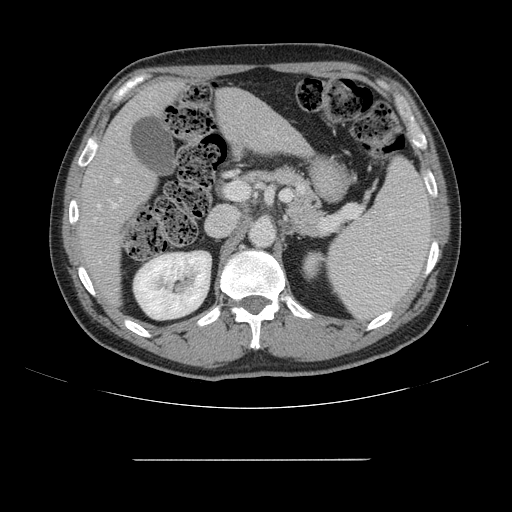
CT scan slice | Abdomen | Image size 512x512

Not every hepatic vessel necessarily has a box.
<segmentation>
  <hepatic_vessel><bbox>119, 199, 121, 201</bbox>, <bbox>115, 179, 119, 183</bbox>, <bbox>98, 205, 100, 208</bbox>, <bbox>94, 218, 96, 221</bbox>, <bbox>112, 202, 117, 207</bbox></hepatic_vessel>
</segmentation>